Slice index 41; Brain
FLAIR MRI.
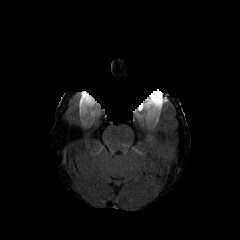
T1-weighted magnetic resonance.
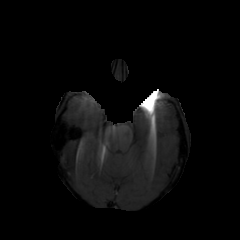
Post-contrast T1-weighted MR.
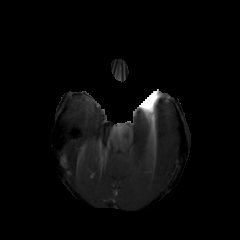
T2-weighted magnetic resonance.
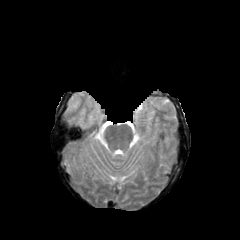
The edema is at 156,98,165,111. 2 non-enhancing tumor core regions appear at 146,110,155,124; 139,97,161,107. The enhancing tumor appears at 138,100,157,117.